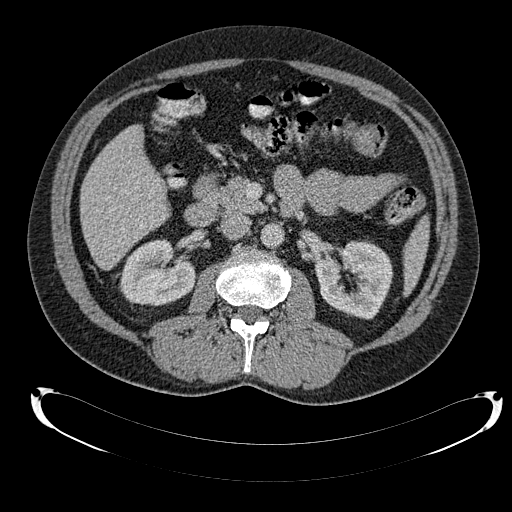
CT image.
Annotated regions:
• liver: <bbox>79, 124, 167, 269</bbox>
• kidney: <bbox>121, 240, 195, 304</bbox>, <bbox>315, 242, 392, 318</bbox>